Computed tomography | Pelvis | 512x512
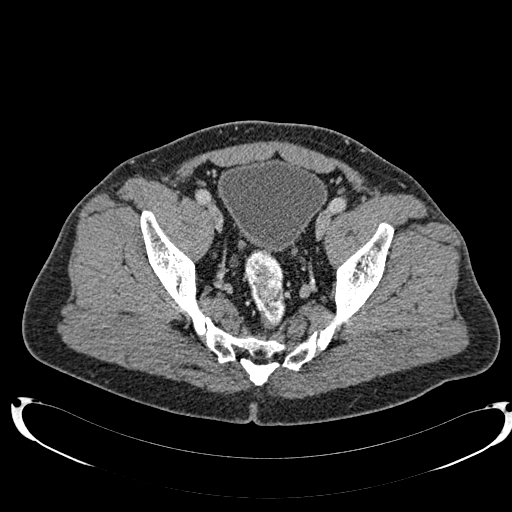 urinary_bladder:
  - {"x1": 219, "y1": 158, "x2": 327, "y2": 252}